CT image; Image size 512x512; Liver; Slice 252 of 432 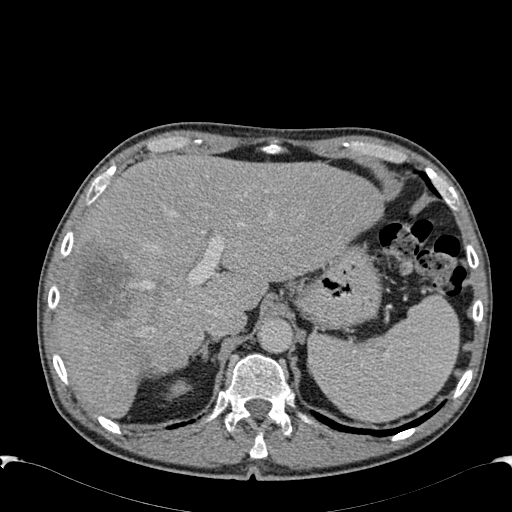
liver: 53:153:384:417 | hepatic lesion: 132:341:151:367, 66:240:140:323 | kidney: 173:384:186:393